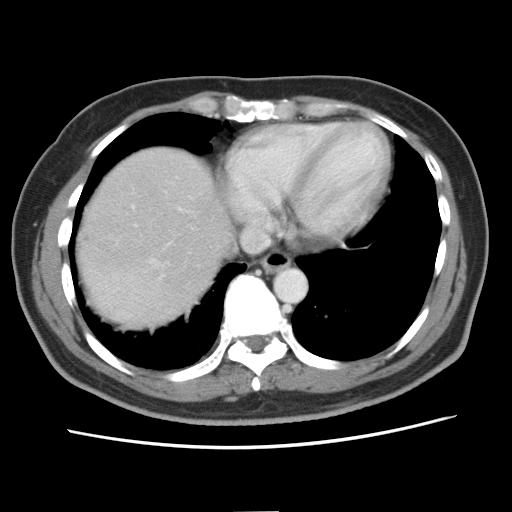
Liver. CT.

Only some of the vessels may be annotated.
* hepatic vessel: left=132, top=206, right=134, bottom=209